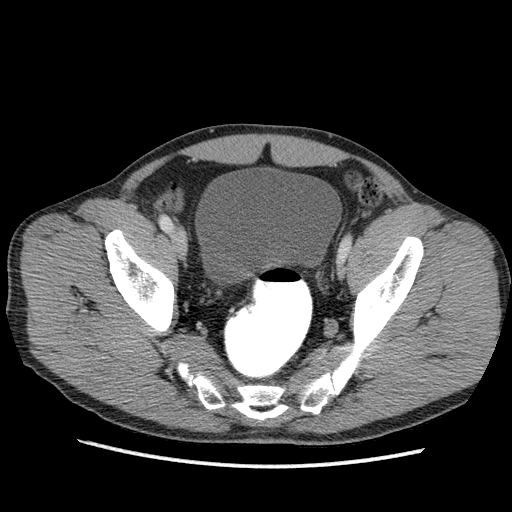 Computed tomography. Urinary bladder: bounding box 195:167:341:285.